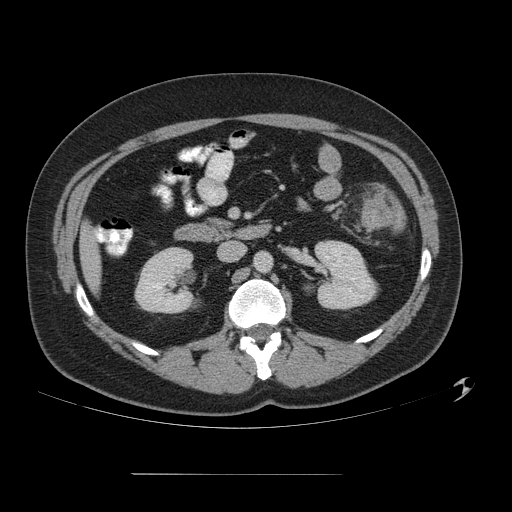
CT image.
{
  "colon_tumor": [
    "(390,196,404,232)"
  ]
}